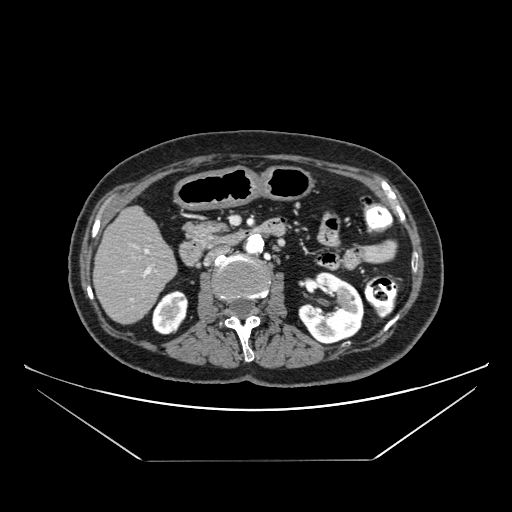
Computed tomography

Pancreas — (183,221,230,246).